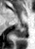

35x49 px | MR image
Posterior hippocampus: rect(14, 26, 26, 37).